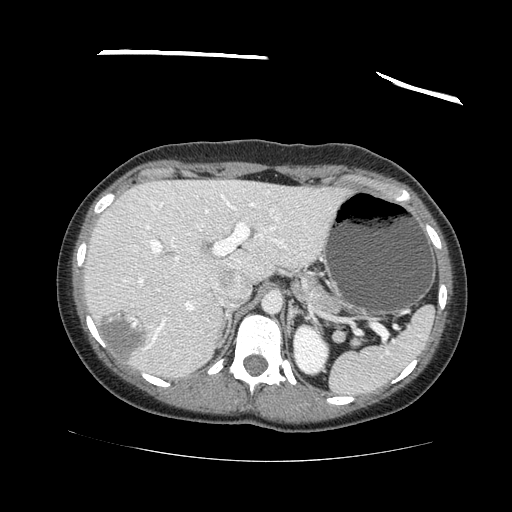

CT image
The pancreas is located at left=293, top=276, right=339, bottom=312.